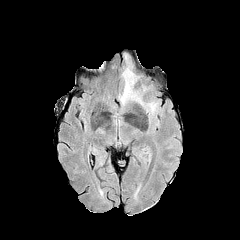
FLAIR MRI.
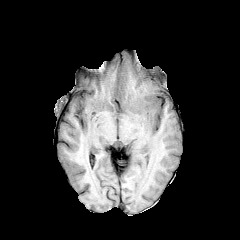
T1-weighted MRI.
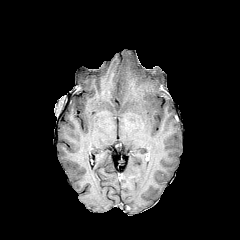
Same slice, post-contrast T1-weighted MR image.
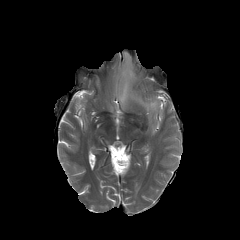
Same slice, T2-weighted magnetic resonance.
Head
The edema is at region(118, 55, 158, 123).